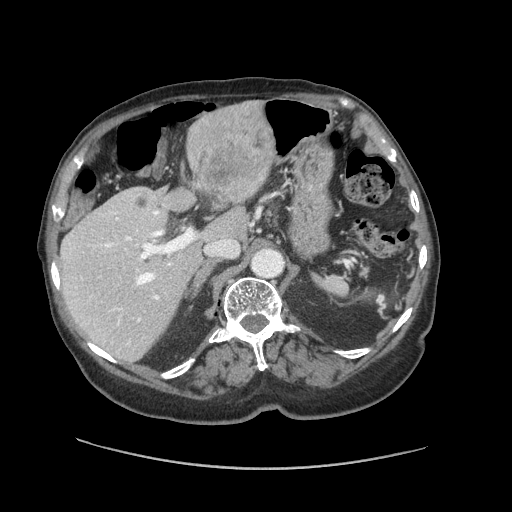
Liver, 512x512 px, CT slice
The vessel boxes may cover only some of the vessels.
<segmentation>
  <hepatic_vessel>l=136, t=273, r=154, b=284; l=140, t=229, r=194, b=258; l=153, t=211, r=158, b=214; l=205, t=240, r=238, b=256</hepatic_vessel>
  <liver_tumor>l=204, t=109, r=268, b=195</liver_tumor>
</segmentation>